CT slice; Abdomen

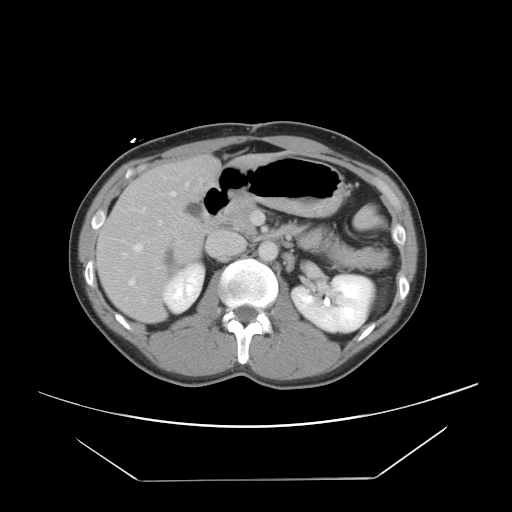

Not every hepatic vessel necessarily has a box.
Hepatic vessel = rect(200, 178, 201, 181); rect(143, 299, 144, 302); rect(129, 278, 135, 286); rect(159, 221, 161, 224); rect(186, 182, 188, 185); rect(178, 241, 181, 243); rect(121, 252, 127, 257); rect(133, 241, 142, 252); rect(171, 191, 175, 196); rect(157, 267, 160, 267); rect(128, 207, 145, 212); rect(136, 227, 139, 228).
Liver tumor = rect(166, 249, 174, 269).